Brain. Slice 88 of 155. 240x240.
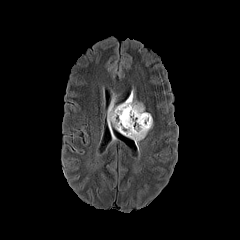
FLAIR magnetic resonance.
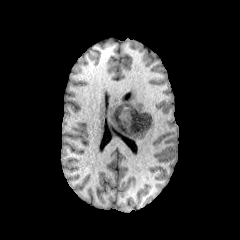
Same slice, T1-weighted MRI.
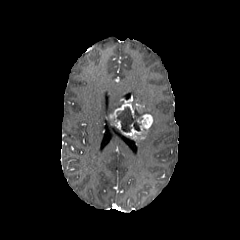
Post-contrast T1-weighted MRI of the same slice.
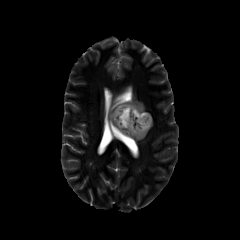
T2-weighted MR image of the same slice.
<segmentation>
  <edema>bbox(107, 98, 121, 125)</edema>
  <non-enhancing_tumor_core>bbox(116, 101, 146, 132)</non-enhancing_tumor_core>
  <enhancing_tumor>bbox(109, 95, 153, 141); bbox(134, 104, 144, 113)</enhancing_tumor>
</segmentation>